CT slice. Slice 439/871.
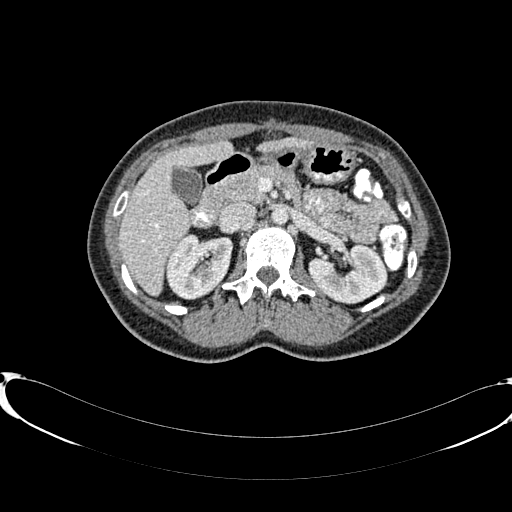
2 kidney regions are bounded by {"x1": 168, "y1": 236, "x2": 231, "y2": 297}, {"x1": 310, "y1": 244, "x2": 385, "y2": 302}. 2 liver regions are located at {"x1": 259, "y1": 138, "x2": 310, "y2": 151}, {"x1": 119, "y1": 142, "x2": 231, "y2": 295}.